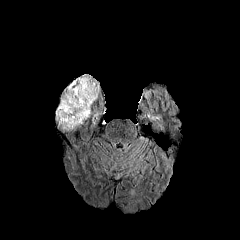
FLAIR MR.
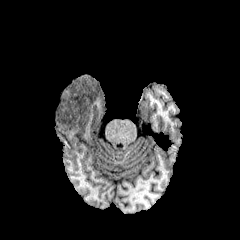
T1-weighted MR image of the same slice.
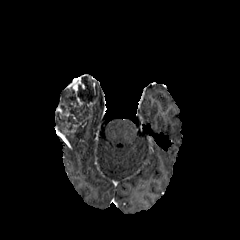
Post-contrast T1-weighted MRI.
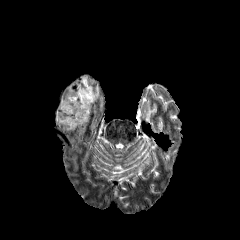
Same slice, T2-weighted MR image.
Head
non-enhancing_tumor_core:
  - [55,75,101,131]
enhancing_tumor:
  - [62,111,76,120]
  - [63,122,82,133]
  - [67,74,87,93]